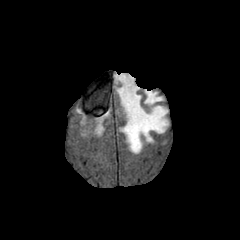
FLAIR magnetic resonance.
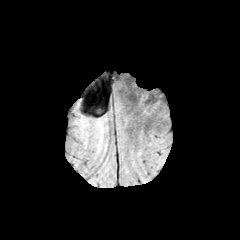
Same slice, T1-weighted MR.
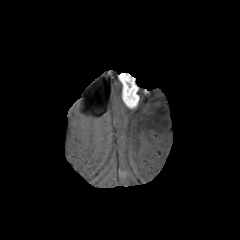
Same slice, post-contrast T1-weighted MR image.
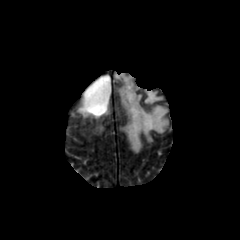
T2-weighted magnetic resonance.
240x240
edema: [x1=114, y1=76, x2=168, y2=153] | non-enhancing tumor core: [x1=136, y1=88, x2=147, y2=98] | enhancing tumor: [x1=119, y1=74, x2=139, y2=109]